Head, Slice index 486, CT image, Field of view 700 mm wide, 3.27 mm slice spacing
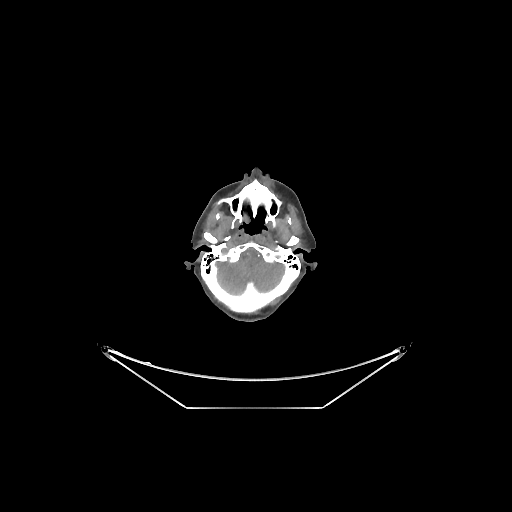 brain:
  - region(216, 247, 284, 295)
bone:
  - region(217, 179, 281, 228)
  - region(286, 234, 298, 245)
  - region(200, 230, 300, 312)